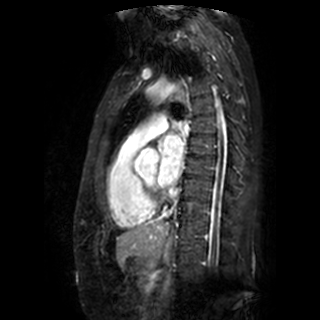
Heart. 320x320 px. MR.

The left atrium appears at bbox(158, 135, 183, 186).